CT scan slice. Field of view 400x400 mm. Slice 189 of 267. 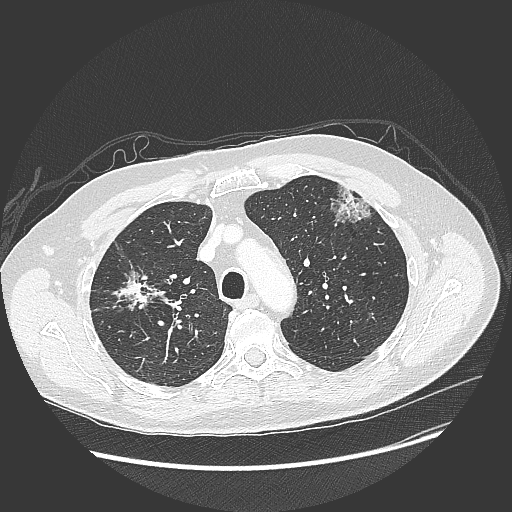
The lung tumor lies within [111,259,168,313].